FLAIR MR.
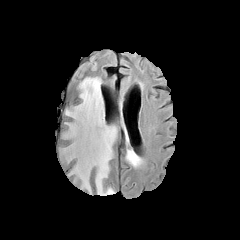
T1-weighted magnetic resonance.
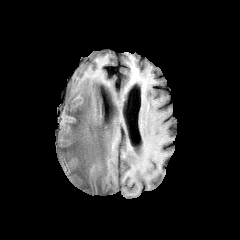
Post-contrast T1-weighted magnetic resonance.
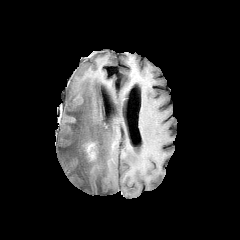
T2-weighted magnetic resonance.
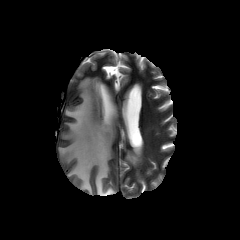
Head, Image size 240x240
Edema: l=64, t=77, r=117, b=195; l=125, t=149, r=137, b=164.
Enhancing tumor: l=84, t=142, r=95, b=160.